Slice 55 of 99 | CT scan slice

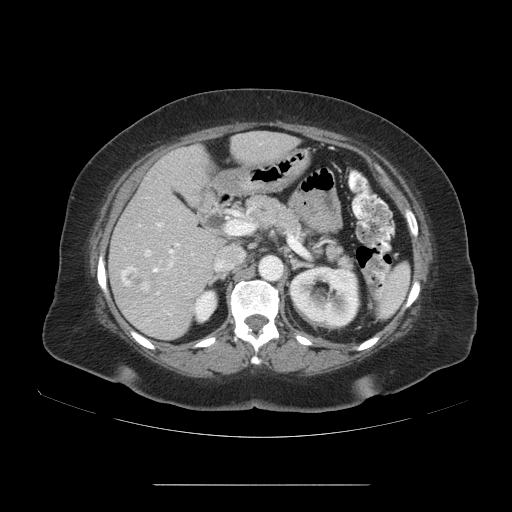

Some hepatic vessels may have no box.
<segmentation>
  <liver_tumor>x1=122, y1=266, x2=148, y2=289</liver_tumor>
  <hepatic_vessel>x1=175, y1=243, x2=178, y2=245; x1=228, y1=221, x2=252, y2=234; x1=153, y1=269, x2=157, y2=271; x1=144, y1=250, x2=149, y2=256; x1=169, y1=250, x2=172, y2=252; x1=214, y1=246, x2=243, y2=270; x1=156, y1=223, x2=161, y2=225</hepatic_vessel>
</segmentation>